Computed tomography; Slice 484/677

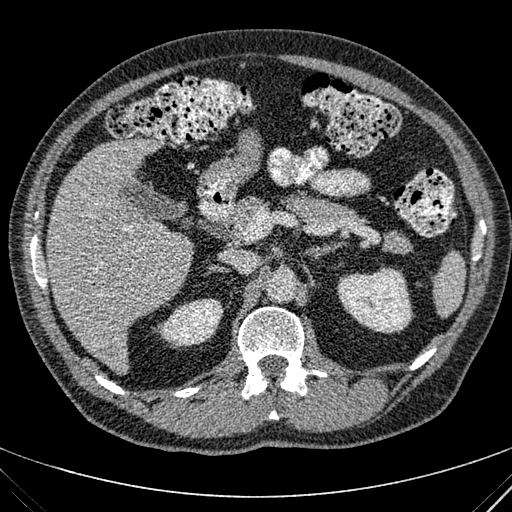

Kidney — [x1=338, y1=268, x2=411, y2=332], [x1=161, y1=299, x2=222, y2=345].
Liver — [x1=46, y1=139, x2=191, y2=372].
Hepatic lesion — [x1=98, y1=342, x2=119, y2=358].